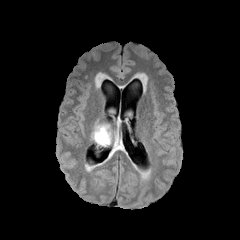
FLAIR MR.
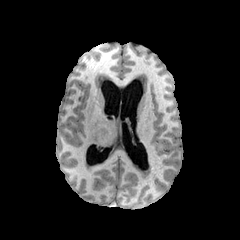
Same slice, T1-weighted MR.
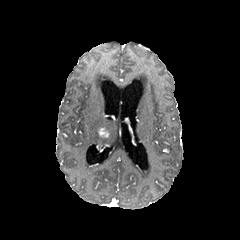
Same slice, post-contrast T1-weighted MR image.
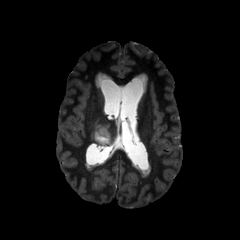
T2-weighted MR of the same slice.
Image size 240x240
<segmentation>
  <non-enhancing_tumor_core>97 135 109 143</non-enhancing_tumor_core>
  <edema>91 120 110 146</edema>
  <enhancing_tumor>97 126 110 138</enhancing_tumor>
</segmentation>